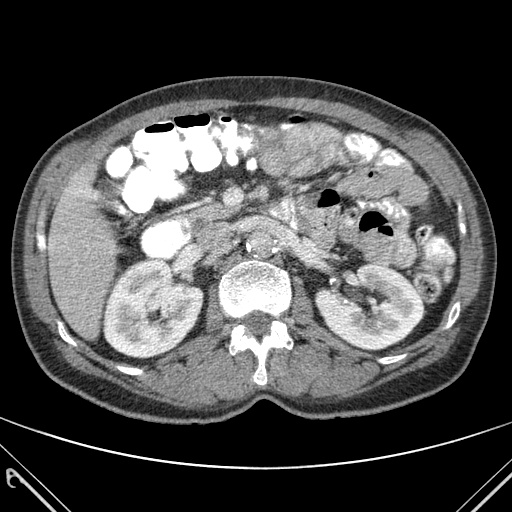 CT, Image size 512x512
<segmentation>
  <kidney>(left=317, top=265, right=423, bottom=348), (left=105, top=260, right=202, bottom=356)</kidney>
  <liver>(left=48, top=159, right=119, bottom=339)</liver>
  <bone>(left=380, top=355, right=404, bottom=363), (left=230, top=321, right=292, bottom=384), (left=37, top=224, right=44, bottom=255), (left=447, top=303, right=459, bottom=327), (left=58, top=322, right=75, bottom=345), (left=219, top=261, right=290, bottom=317), (left=118, top=366, right=141, bottom=374)</bone>
</segmentation>